Field of view 439x439 mm. CT slice. Abdomen.

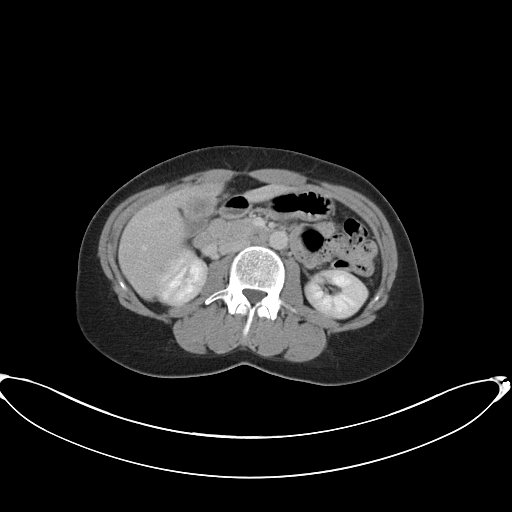
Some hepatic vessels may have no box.
hepatic_vessel:
  - (left=142, top=246, right=145, bottom=249)
liver_tumor:
  - (left=183, top=197, right=212, bottom=214)